Slice 62 of 155
FLAIR magnetic resonance.
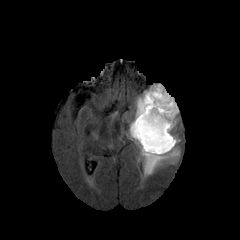
T1-weighted MRI.
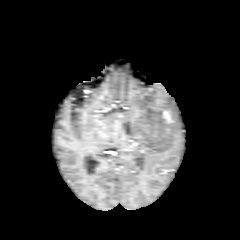
Post-contrast T1-weighted magnetic resonance.
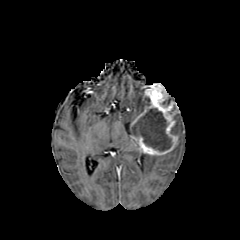
T2-weighted MR image.
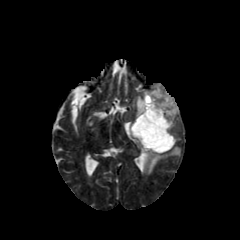
Non-enhancing tumor core = {"x1": 131, "y1": 108, "x2": 171, "y2": 151}, {"x1": 140, "y1": 97, "x2": 150, "y2": 112}.
Edema = {"x1": 140, "y1": 146, "x2": 180, "y2": 175}, {"x1": 133, "y1": 94, "x2": 142, "y2": 120}.
Enhancing tumor = {"x1": 130, "y1": 83, "x2": 179, "y2": 155}.